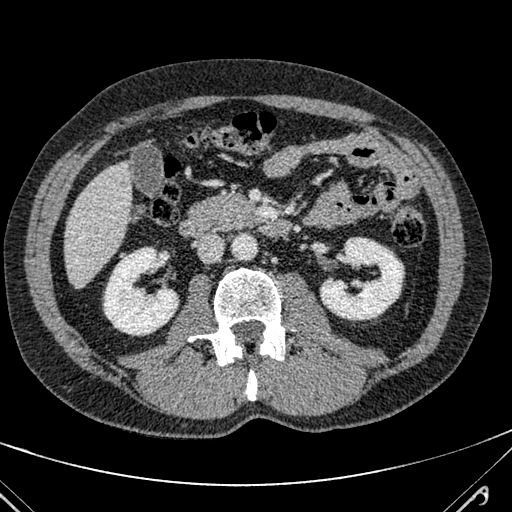
512x512 px; CT image

Annotated regions:
* liver: [x1=65, y1=162, x2=131, y2=287]